MR; 35x53 px; Medial temporal lobe 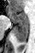
<segmentation>
  <posterior_hippocampus>x1=14, y1=24, x2=28, y2=41</posterior_hippocampus>
  <anterior_hippocampus>x1=8, y1=9, x2=28, y2=23</anterior_hippocampus>
</segmentation>